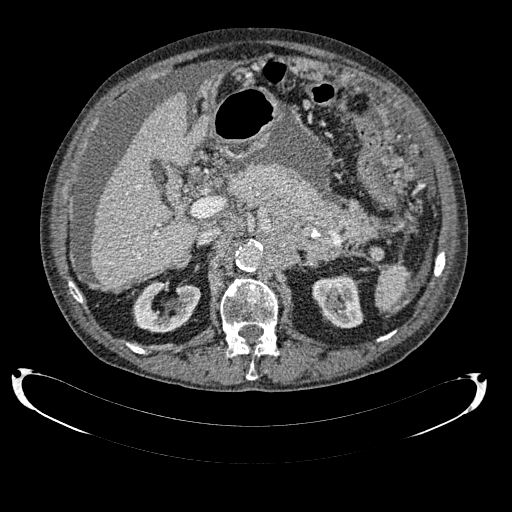

Abdomen, Computed tomography
kidney:
  - bbox(134, 282, 200, 331)
  - bbox(312, 276, 362, 327)
liver:
  - bbox(91, 92, 206, 290)